Brain. Field of view 240 mm wide, 1.00 mm slice spacing.
FLAIR MRI.
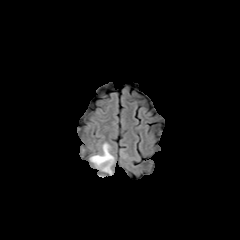
T1-weighted magnetic resonance.
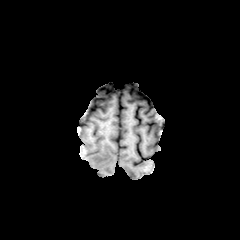
Post-contrast T1-weighted MR.
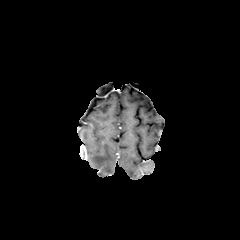
T2-weighted MRI.
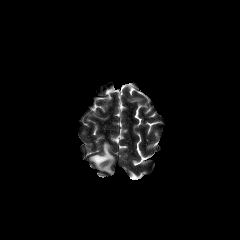
The edema is located at {"x1": 89, "y1": 142, "x2": 114, "y2": 175}.